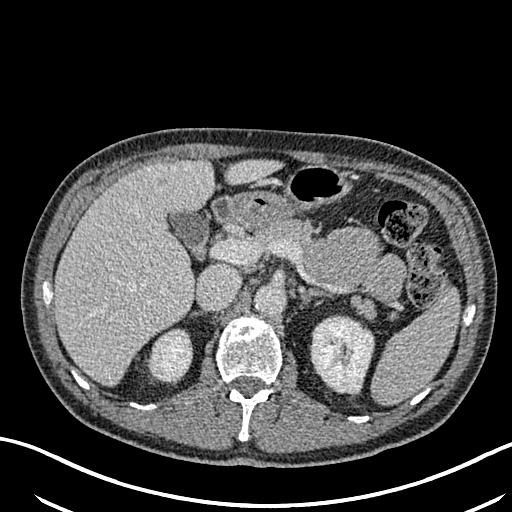

Liver. Image size 512x512. CT image.
{"kidney": ["(152, 331, 191, 380)", "(312, 318, 373, 391)"], "focal_liver_lesion": ["(156, 178, 167, 186)"], "liver": ["(55, 160, 213, 384)", "(225, 160, 279, 184)"]}